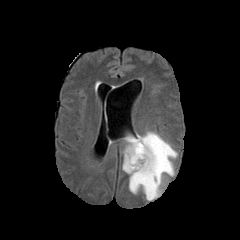
FLAIR MR image.
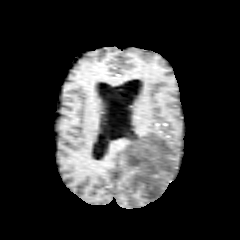
T1-weighted MR of the same slice.
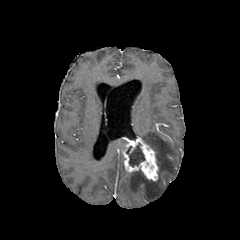
Same slice, post-contrast T1-weighted MR image.
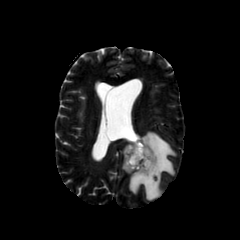
Same slice, T2-weighted MR.
Brain
Non-enhancing tumor core at 129, 143, 144, 165.
Edema at 122, 130, 177, 200.
Enhancing tumor at 123, 136, 158, 181.